Brain
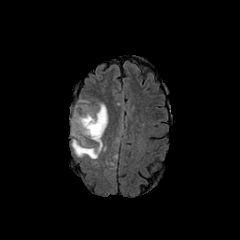
FLAIR MR image.
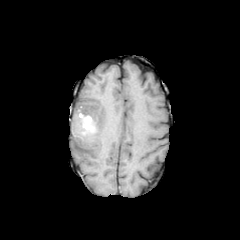
T1-weighted MR image.
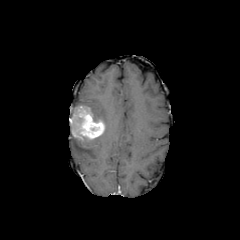
Post-contrast T1-weighted MR.
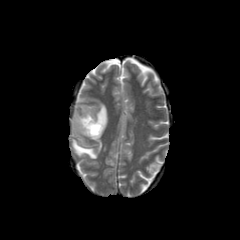
T2-weighted MR image.
- edema: region(72, 136, 102, 159); region(91, 103, 108, 130)
- enhancing tumor: region(69, 105, 105, 142)